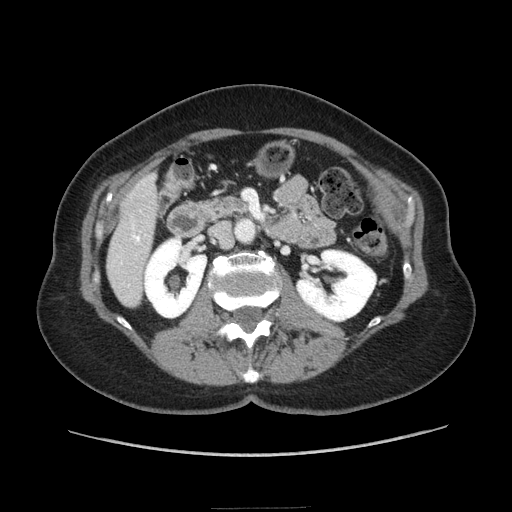
512x512 px. Computed tomography.
Pancreas: bounding box x1=201 y1=196 x2=247 y2=220.